512x512; Slice 51 of 93; CT slice

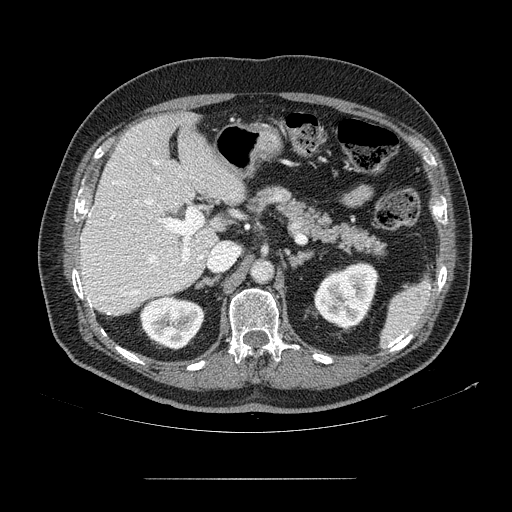
Pancreas: bounding box (243, 184, 389, 261).